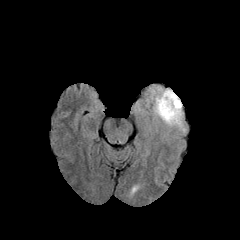
FLAIR MR image.
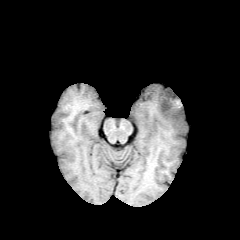
T1-weighted MRI of the same slice.
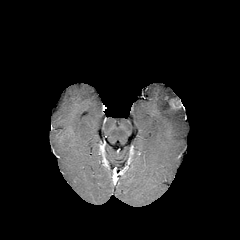
Post-contrast T1-weighted MR.
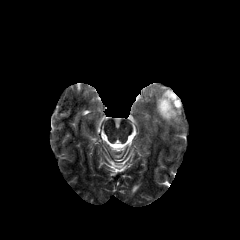
Same slice, T2-weighted MRI.
Brain
<segmentation>
  <edema>x1=134 y1=84 x2=187 y2=140</edema>
  <enhancing_tumor>x1=170 y1=99 x2=181 y2=110</enhancing_tumor>
</segmentation>